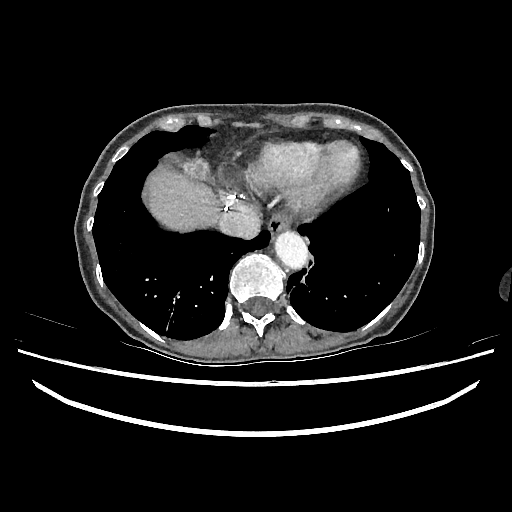 CT; Abdomen; 512x512 px
<segmentation>
  <liver>rect(147, 172, 219, 231)</liver>
</segmentation>